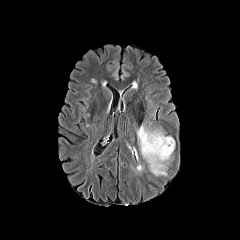
FLAIR MR.
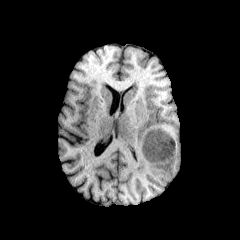
Same slice, T1-weighted MR.
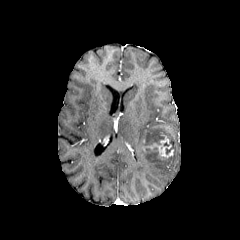
Post-contrast T1-weighted MR image.
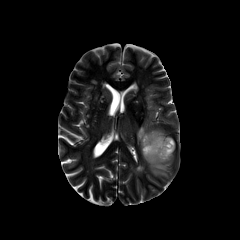
Same slice, T2-weighted magnetic resonance.
240x240
- enhancing tumor: 141:138:173:157
- edema: 144:148:169:175, 137:121:164:148